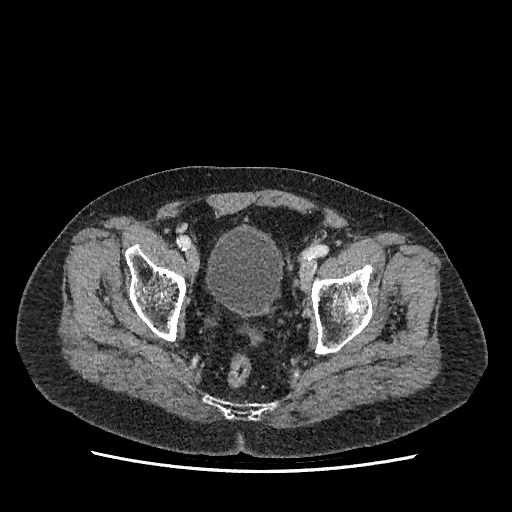 Image size 512x512. CT scan slice. The urinary bladder lies within <box>206,231,282,314</box>.